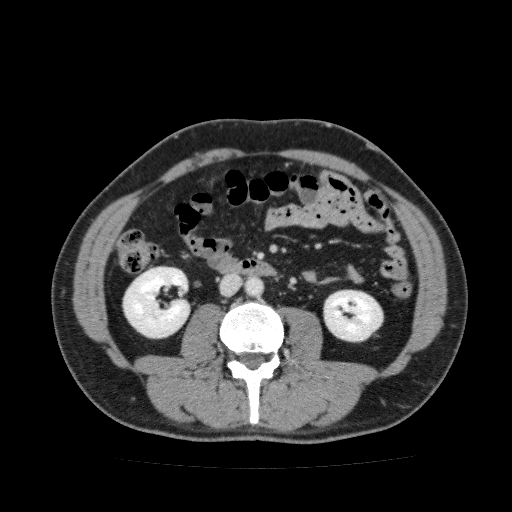 Computed tomography | Image size 512x512

kidney: box(123, 267, 189, 337); box(324, 290, 382, 341)